Slice index 299 | CT scan slice 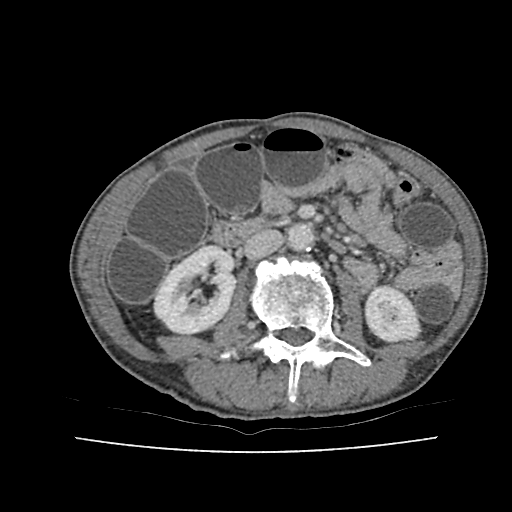 2 kidney regions appear at [x1=155, y1=246, x2=234, y2=333], [x1=366, y1=287, x2=417, y2=340].